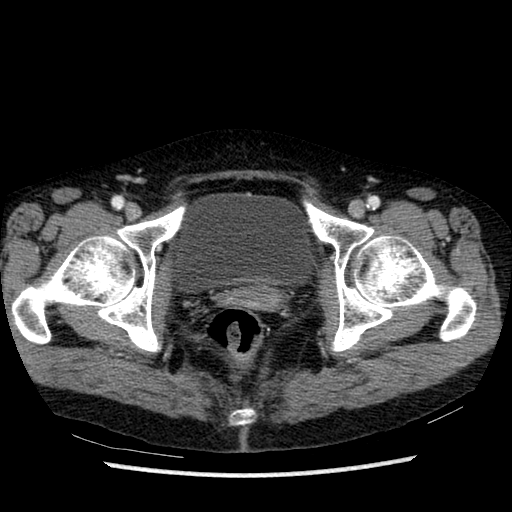

CT | Pelvis
The urinary bladder is bounded by x1=170, y1=192, x2=319, y2=294.